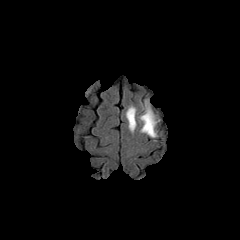
FLAIR MR.
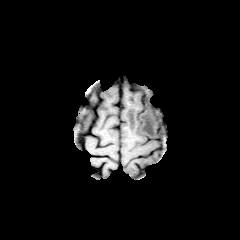
T1-weighted MR image.
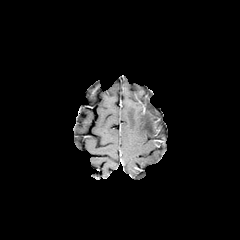
Post-contrast T1-weighted MR.
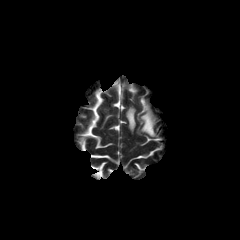
T2-weighted MR image of the same slice.
Head
2 edema regions are located at 126 106 136 131, 139 106 156 137.